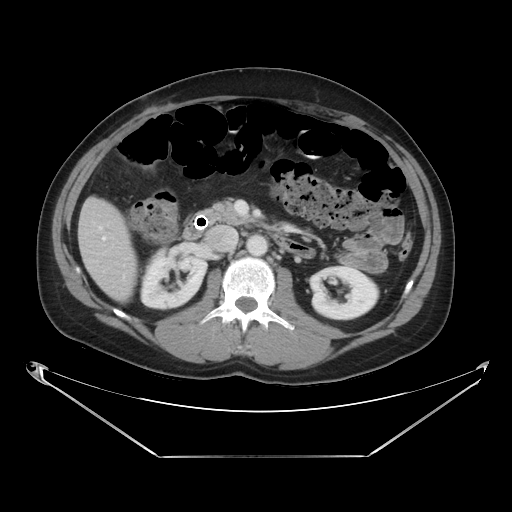

Computed tomography

<segmentation>
  <pancreas>(201, 201, 252, 225)</pancreas>
  <pancreatic_tumor>(215, 203, 222, 210)</pancreatic_tumor>
</segmentation>